Head, Slice 126 of 155, Field of view 240 mm wide, 1.00 mm slice spacing
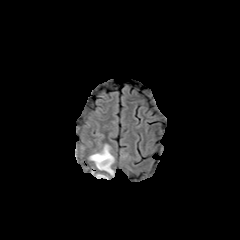
FLAIR MRI.
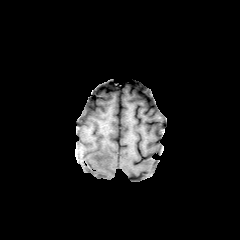
T1-weighted MR.
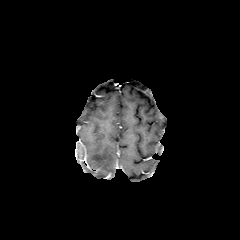
Post-contrast T1-weighted MR of the same slice.
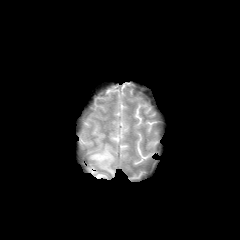
T2-weighted MR.
{"edema": ["<bbox>89, 144, 114, 178</bbox>"]}